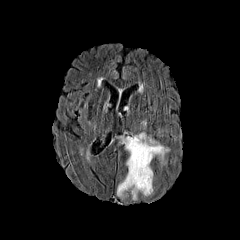
FLAIR MRI.
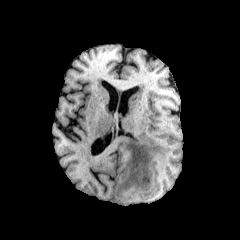
T1-weighted magnetic resonance of the same slice.
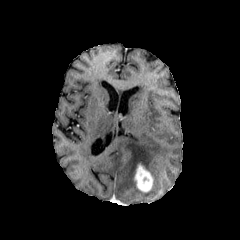
Post-contrast T1-weighted MR image of the same slice.
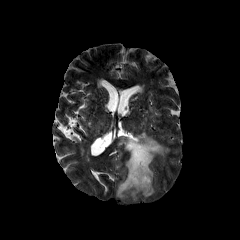
T2-weighted MR image of the same slice.
Head.
enhancing_tumor:
  - region(134, 164, 152, 192)
edema:
  - region(116, 132, 169, 200)